CT. Abdomen.

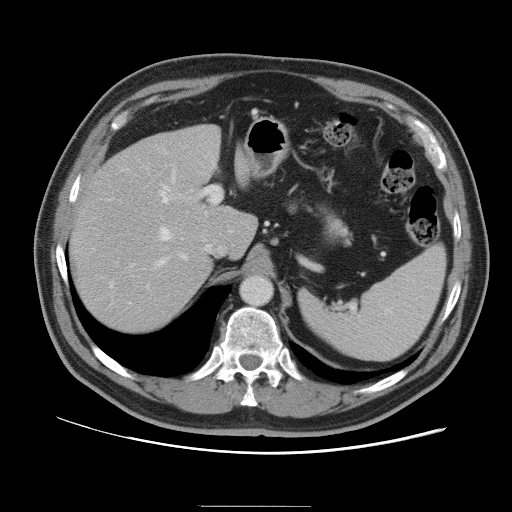 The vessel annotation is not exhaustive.
Largest 15 of 18 hepatic vessel regions: bounding box (181,254,187,259), (146,285,148,287), (229,230,232,232), (199,172,208,175), (157,257,168,265), (164,150,166,154), (205,245,208,250), (110,283,113,287), (172,168,175,183), (159,186,169,202), (178,194,180,198), (205,211,207,214), (160,228,172,240), (130,264,134,266), (108,198,113,200).